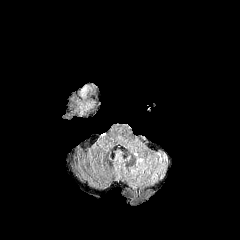
FLAIR MR.
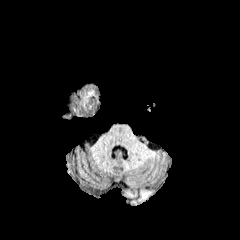
T1-weighted MR image.
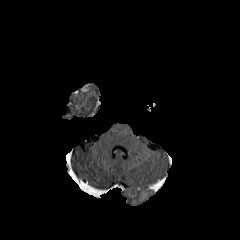
Same slice, post-contrast T1-weighted MRI.
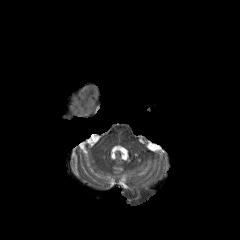
Same slice, T2-weighted magnetic resonance.
240x240, Brain
- non-enhancing tumor core: (64,82,100,118)